240x240. Brain.
FLAIR MRI.
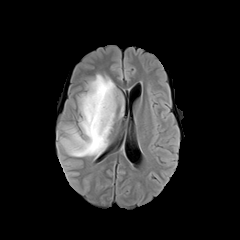
T1-weighted MR image.
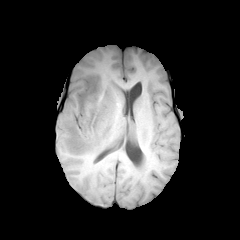
Post-contrast T1-weighted magnetic resonance.
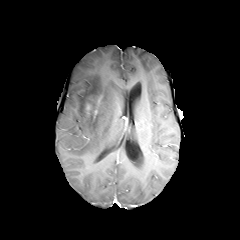
T2-weighted MRI.
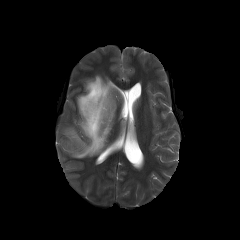
The edema is located at rect(60, 74, 120, 158). The non-enhancing tumor core is bounded by rect(87, 97, 99, 112).